CT slice. 512x512 px.
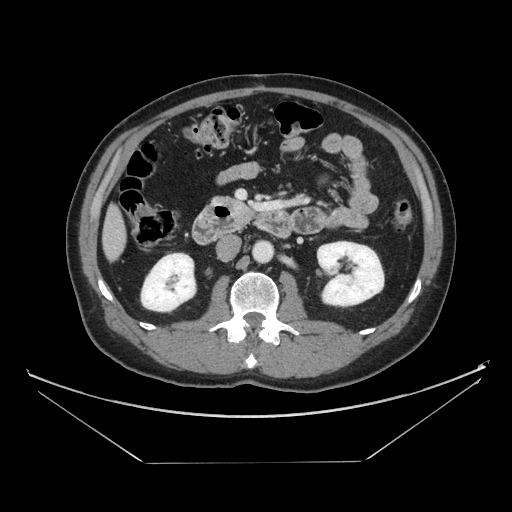
Pancreas: bounding box rect(231, 204, 252, 227).
Pancreatic tumor: bounding box rect(232, 201, 245, 217).